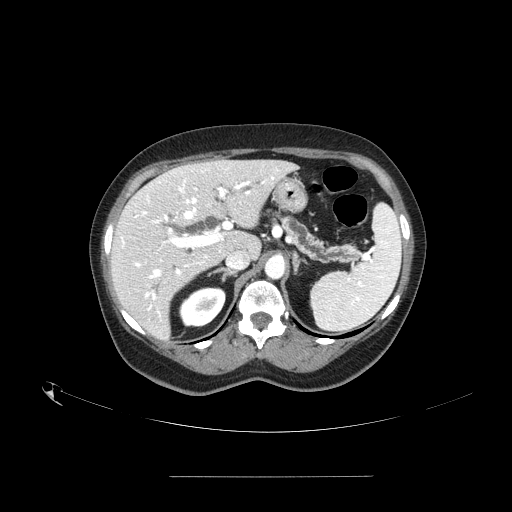

CT image; Abdomen; 512x512
Pancreas: bounding box 281:216:360:263.